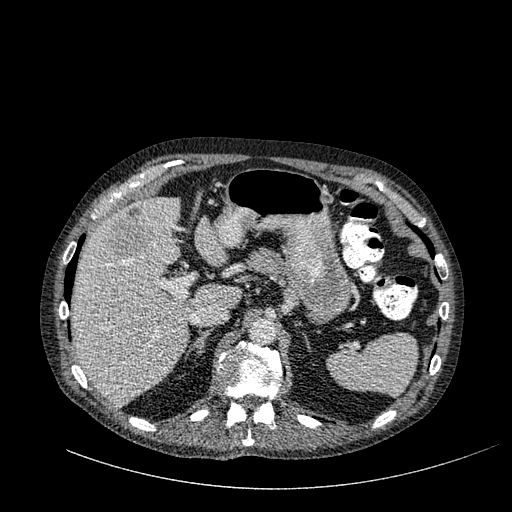
Computed tomography | Abdomen
Findings:
- liver: x1=72, y1=198, x2=240, y2=404; x1=196, y1=216, x2=225, y2=265
- focal liver lesion: x1=107, y1=208, x2=152, y2=258